CT. Slice 392 of 751.
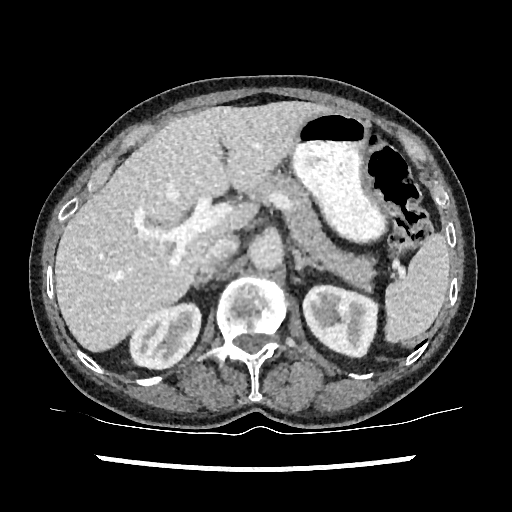 The liver is bounded by 56:102:330:349. 2 kidney regions appear at 304:286:376:356, 131:305:200:371.